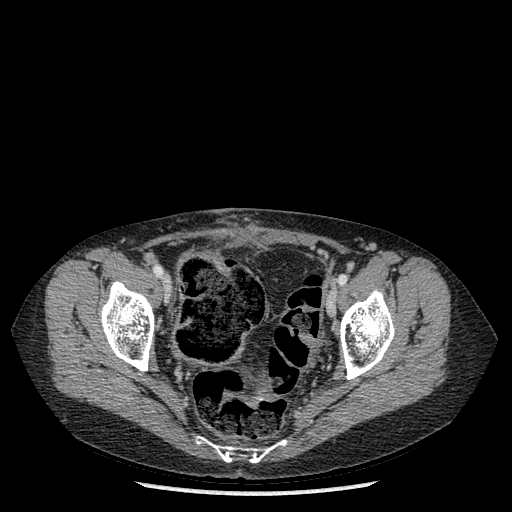
CT
3 bone regions are bounded by {"x1": 195, "y1": 436, "x2": 287, "y2": 462}, {"x1": 339, "y1": 289, "x2": 395, "y2": 379}, {"x1": 99, "y1": 281, "x2": 154, "y2": 371}.